Pelvis | CT image

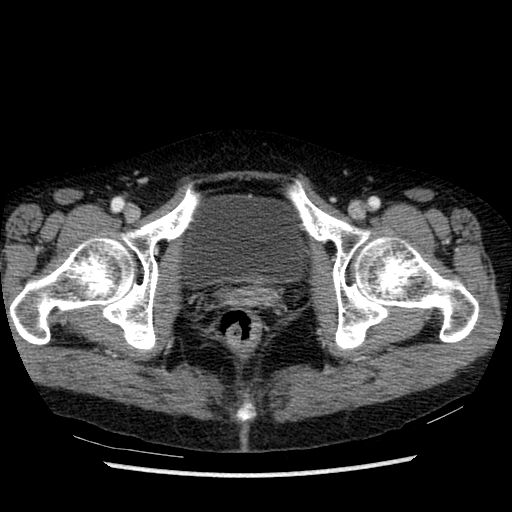
The urinary bladder appears at region(178, 194, 313, 290).